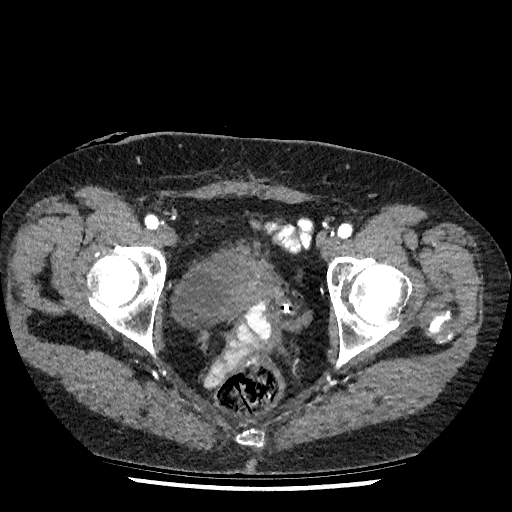
Lower abdomen. CT slice. Segmented structures:
- urinary bladder: (171, 239, 272, 328)